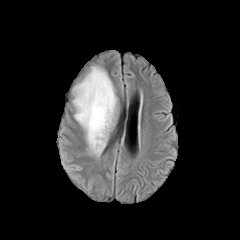
FLAIR magnetic resonance.
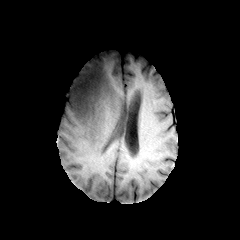
Same slice, T1-weighted MR.
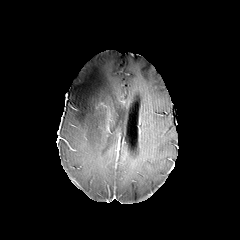
Same slice, post-contrast T1-weighted MR image.
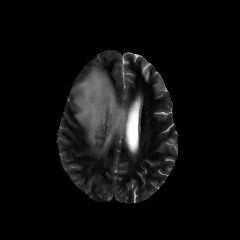
T2-weighted MR.
Head. Image size 240x240.
edema:
  - x1=72 y1=66 x2=119 y2=156
non-enhancing_tumor_core:
  - x1=86 y1=79 x2=101 y2=99